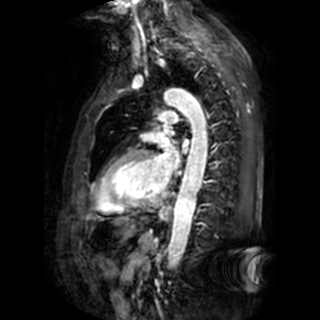 MRI
<segmentation>
  <left_atrium>[x1=157, y1=137, x2=179, y2=176]</left_atrium>
</segmentation>